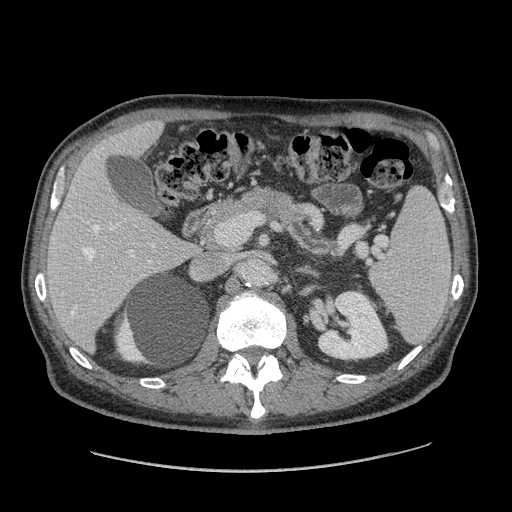

CT image
<segmentation>
  <pancreas><box>200,189,268,252</box>, <box>279,204,340,254</box></pancreas>
  <pancreatic_tumor><box>258,191,292,218</box></pancreatic_tumor>
</segmentation>